Slice 14 of 466. Computed tomography.

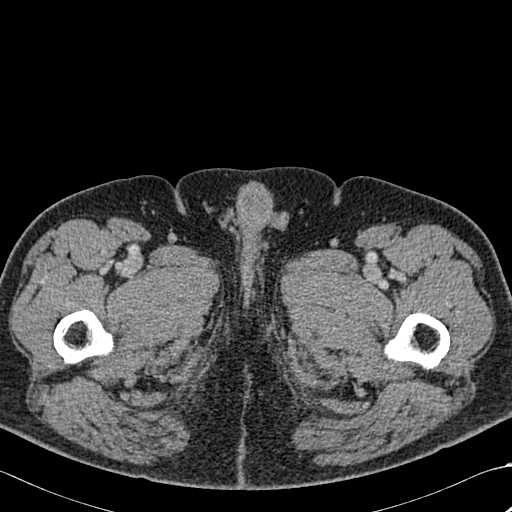 * bone: l=385, t=313, r=449, b=368; l=54, t=310, r=112, b=363